FLAIR magnetic resonance.
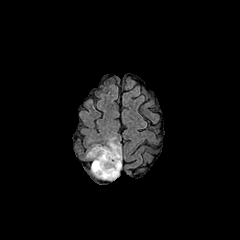
T1-weighted MR image.
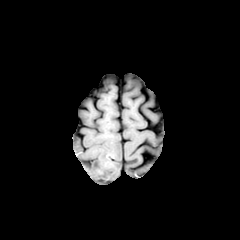
Post-contrast T1-weighted magnetic resonance.
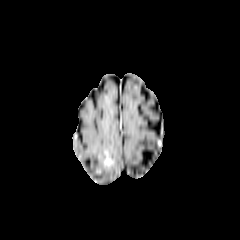
T2-weighted MR.
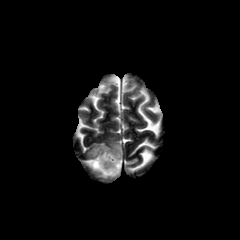
edema: x1=87 y1=136 x2=121 y2=179 | non-enhancing tumor core: x1=102 y1=150 x2=115 y2=169, x1=92 y1=159 x2=100 y2=172